CT slice; Slice 476/917 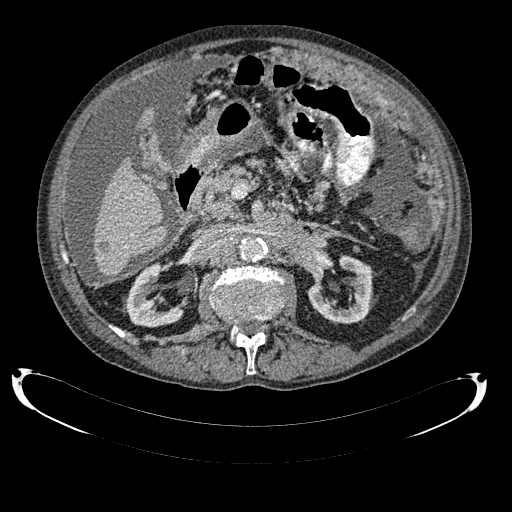
Hepatic lesion: bounding box left=98, top=242, right=109, bottom=252.
Kidney: bounding box left=307, top=252, right=371, bottom=322; left=126, top=264, right=182, bottom=326.
Liver: bounding box left=93, top=157, right=166, bottom=276; left=138, top=110, right=156, bottom=128.